CT slice; 512x512 px; Abdomen

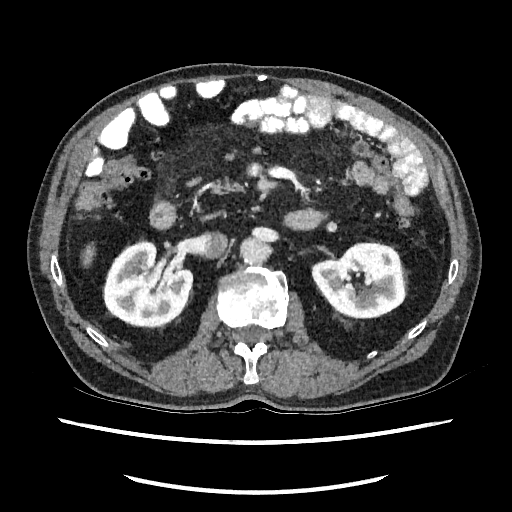

Kidney = left=103, top=241, right=192, bottom=327; left=312, top=243, right=405, bottom=318.
Liver = left=84, top=248, right=91, bottom=263.